Image width 380 mm | Slice 122/131 | 512x512 px | CT image 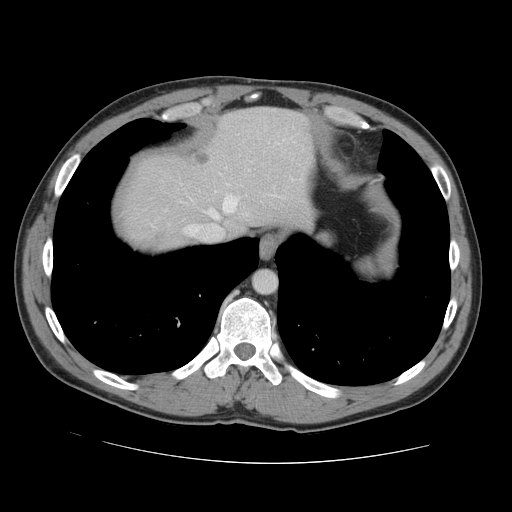
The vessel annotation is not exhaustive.
<segmentation>
  <hepatic_vessel>[x1=242, y1=213, x2=247, y2=214], [x1=213, y1=224, x2=215, y2=225], [x1=183, y1=224, x2=195, y2=235], [x1=222, y1=196, x2=236, y2=212], [x1=164, y1=210, x2=165, y2=211], [x1=267, y1=194, x2=278, y2=196], [x1=203, y1=209, x2=218, y2=218], [x1=189, y1=197, x2=193, y2=202], [x1=225, y1=167, x2=226, y2=169], [x1=219, y1=173, x2=221, y2=175]</hepatic_vessel>
  <liver_tumor>[x1=194, y1=154, x2=208, y2=161]</liver_tumor>
</segmentation>